Slice 26 of 37, Liver, CT scan slice

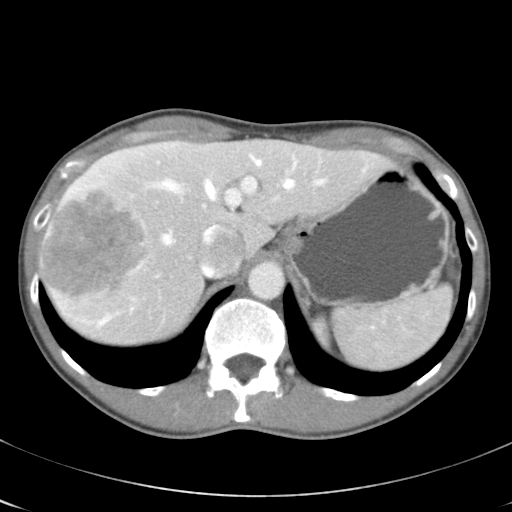

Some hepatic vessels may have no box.
12 hepatic vessel regions are bounded by 151,179,182,191; 163,232,172,243; 227,189,240,204; 242,177,256,191; 285,180,293,187; 99,314,110,325; 131,307,133,311; 157,275,158,276; 203,205,205,207; 316,180,325,184; 206,181,215,198; 250,155,261,165. The liver tumor is located at 42,190,149,296.